Slice 112 of 155.
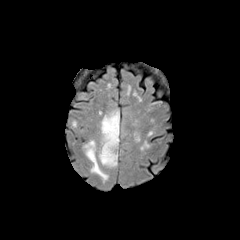
FLAIR MR image.
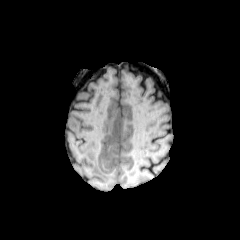
Same slice, T1-weighted magnetic resonance.
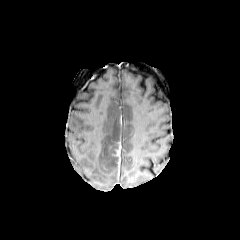
Post-contrast T1-weighted MR image of the same slice.
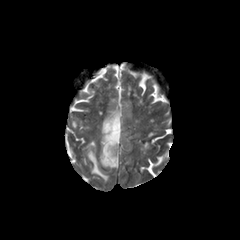
T2-weighted magnetic resonance.
<segmentation>
  <edema>box(83, 108, 120, 182)</edema>
  <enhancing_tumor>box(116, 143, 121, 168)</enhancing_tumor>
  <non-enhancing_tumor_core>box(109, 142, 118, 166)</non-enhancing_tumor_core>
</segmentation>